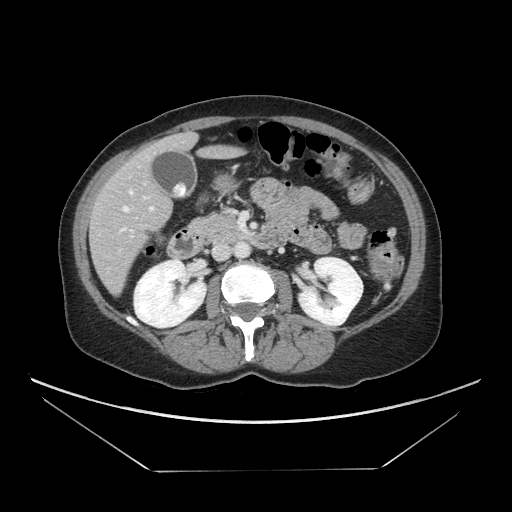
CT slice
Findings:
* pancreas: x1=191 y1=209 x2=244 y2=244